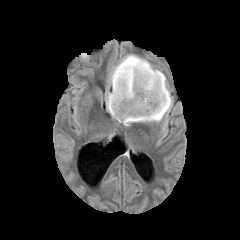
FLAIR MR image.
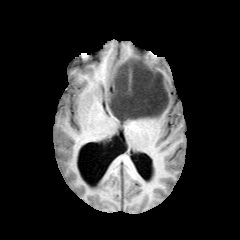
T1-weighted magnetic resonance.
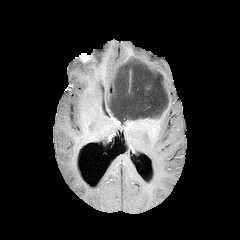
Same slice, post-contrast T1-weighted MR image.
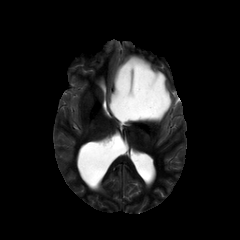
Same slice, T2-weighted MR.
The non-enhancing tumor core appears at bbox=[109, 58, 169, 122]. The edema lies within bbox=[102, 52, 173, 127].